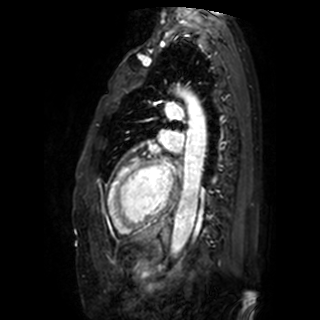

MRI slice. Heart. 320x320 px.
<segmentation>
  <left_atrium>x1=162 y1=131 x2=182 y2=150</left_atrium>
</segmentation>